Brain
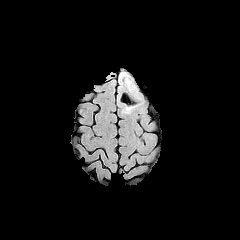
FLAIR MR image.
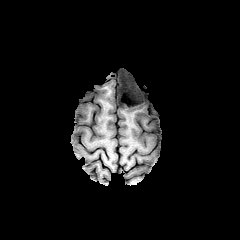
T1-weighted magnetic resonance of the same slice.
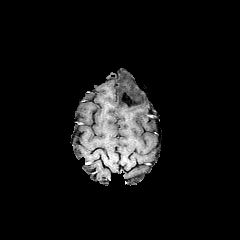
Post-contrast T1-weighted MR.
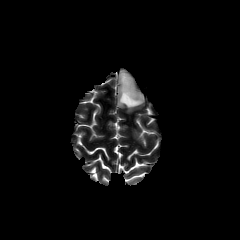
T2-weighted magnetic resonance.
Non-enhancing tumor core at bbox=[122, 80, 135, 99].
Edema at bbox=[118, 72, 144, 113].